Lung; CT slice 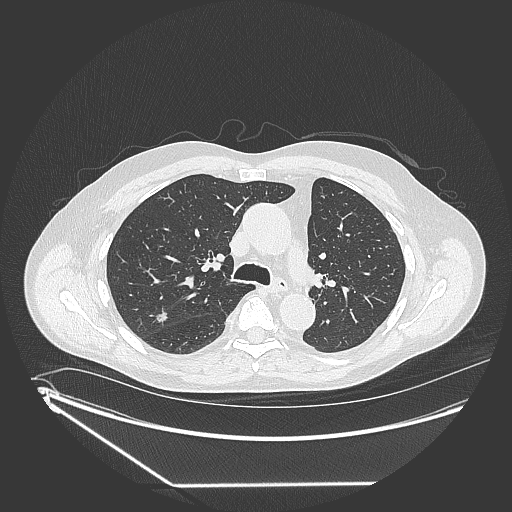
Lung tumor at 156,312,167,322.